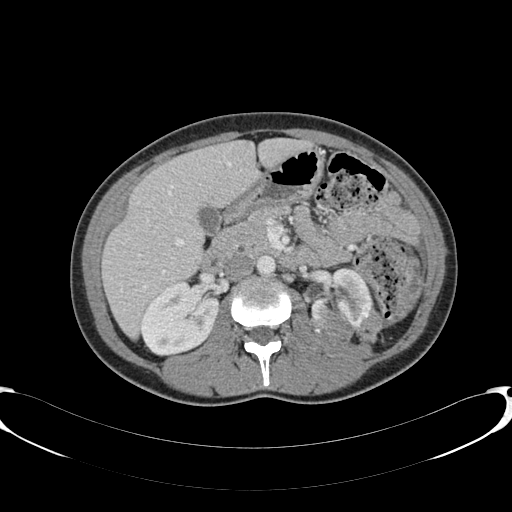 CT image. 512x512. liver: left=103, top=140, right=258, bottom=337; left=258, top=138, right=311, bottom=167 | kidney: left=142, top=283, right=217, bottom=354; left=312, top=269, right=371, bottom=348